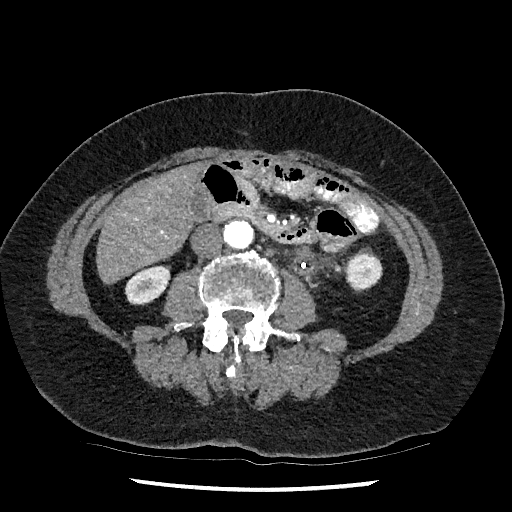

Computed tomography, Abdomen

* liver: [x1=98, y1=162, x2=202, y2=282]
* kidney: [x1=126, y1=266, x2=169, y2=303], [x1=347, y1=254, x2=381, y2=288]